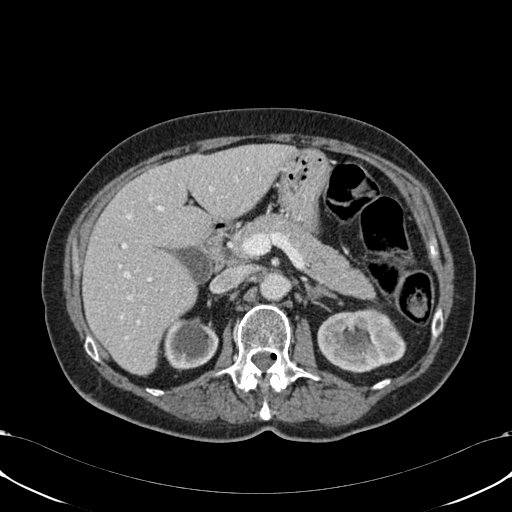
Liver | CT slice
The liver is located at <bbox>83, 144, 296, 374</bbox>. 2 kidney regions appear at <bbox>318, 310, 404, 370</bbox>, <bbox>165, 309, 217, 368</bbox>.